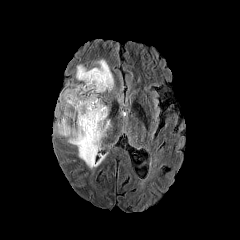
FLAIR MR image.
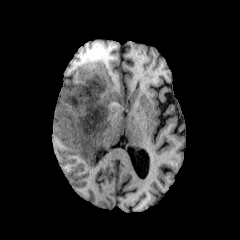
T1-weighted magnetic resonance.
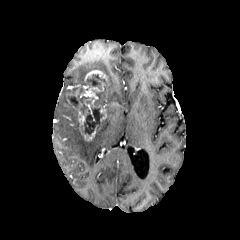
Post-contrast T1-weighted MR.
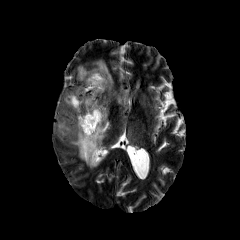
T2-weighted MR image of the same slice.
Non-enhancing tumor core: bounding box box(55, 74, 106, 140); box(81, 92, 107, 136).
Enhancing tumor: bounding box box(88, 70, 108, 86); box(78, 103, 88, 129); box(80, 83, 104, 109); box(98, 105, 106, 122); box(82, 127, 96, 141).
Edema: bounding box box(56, 96, 74, 117); box(55, 115, 110, 169); box(67, 60, 113, 92).